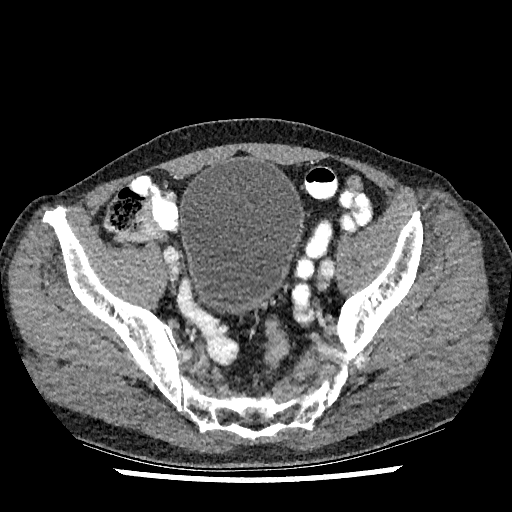 Image size 512x512 | Computed tomography

<segmentation>
  <urinary_bladder>rect(179, 160, 300, 316)</urinary_bladder>
</segmentation>